Slice 65 of 155; Brain; 240x240
FLAIR MR image.
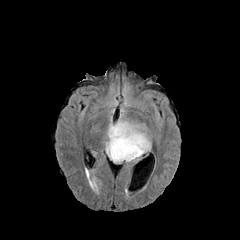
T1-weighted MRI.
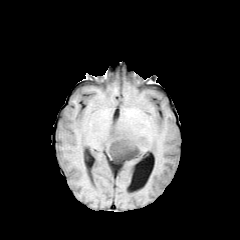
Post-contrast T1-weighted MRI.
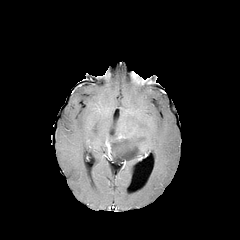
T2-weighted MR image.
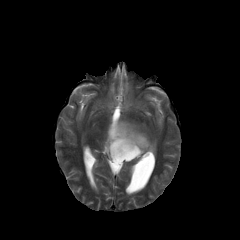
Findings:
- non-enhancing tumor core: bbox(110, 136, 141, 162)
- edema: bbox(107, 94, 120, 113); bbox(103, 84, 154, 164)